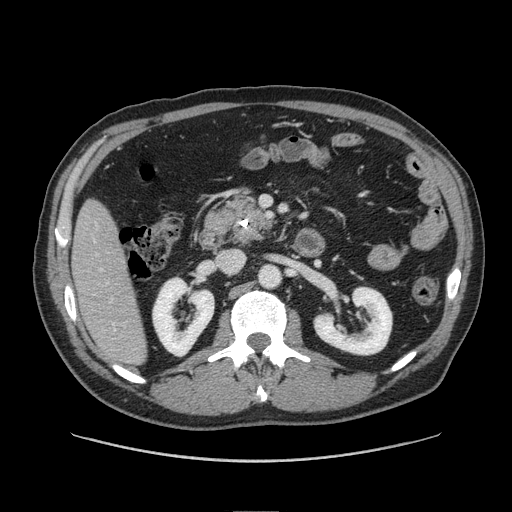
CT scan slice
Findings:
• pancreatic tumor: [237,227,258,240]
• pancreas: [203,190,276,246]